Image size 240x240; Slice index 83; Brain
FLAIR MRI.
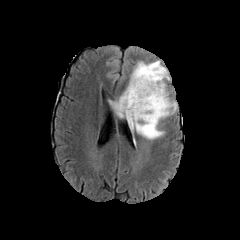
T1-weighted magnetic resonance.
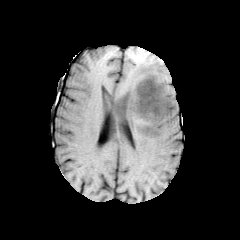
Post-contrast T1-weighted MR.
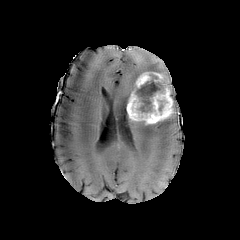
T2-weighted MR.
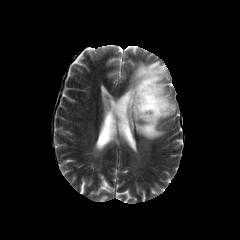
The edema lies within (x1=108, y1=60, x2=172, y2=140). The enhancing tumor is located at (x1=125, y1=72, x2=173, y2=125). The non-enhancing tumor core is bounded by (x1=137, y1=75, x2=159, y2=112).